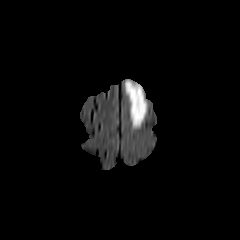
FLAIR magnetic resonance.
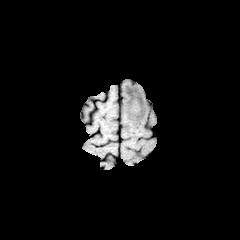
Same slice, T1-weighted MRI.
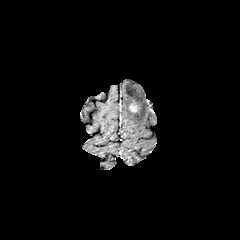
Same slice, post-contrast T1-weighted MRI.
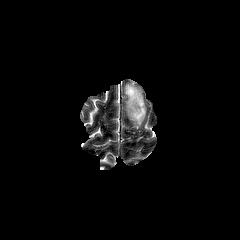
T2-weighted MR image of the same slice.
Head
<segmentation>
  <edema>l=124, t=80, r=147, b=129</edema>
</segmentation>